Head | 240x240 px | Slice index 81
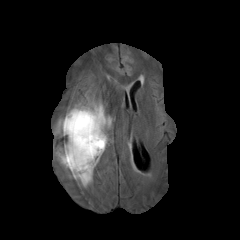
FLAIR MRI.
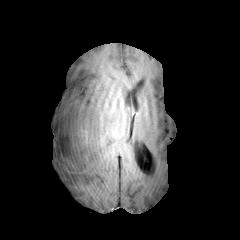
T1-weighted MRI of the same slice.
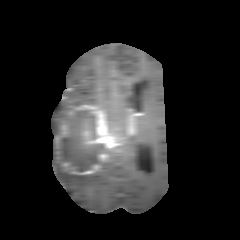
Same slice, post-contrast T1-weighted MR.
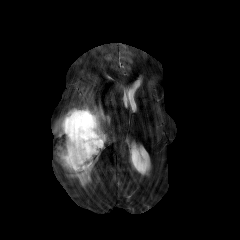
Same slice, T2-weighted MR.
Edema = rect(53, 91, 104, 135); rect(63, 169, 92, 187).
Enhancing tumor = rect(73, 165, 100, 174); rect(62, 125, 67, 134); rect(74, 104, 113, 161).
Non-enhancing tumor core = rect(53, 110, 107, 174).